FLAIR magnetic resonance.
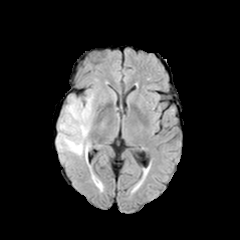
T1-weighted MRI.
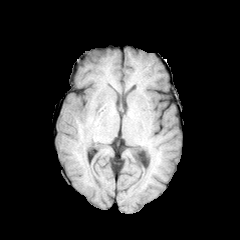
Post-contrast T1-weighted MR image.
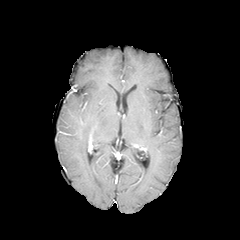
T2-weighted magnetic resonance.
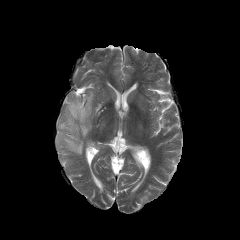
Head
edema:
  - (56, 90, 95, 166)